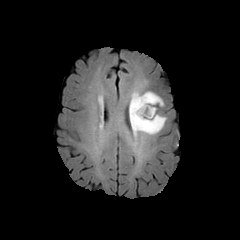
FLAIR MR image.
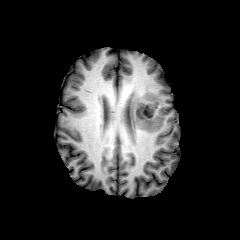
T1-weighted MR of the same slice.
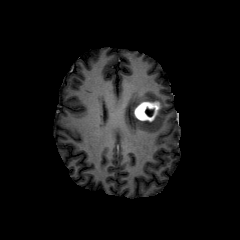
Same slice, post-contrast T1-weighted MRI.
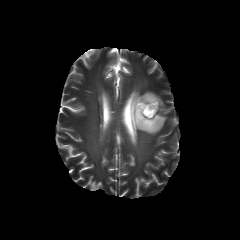
T2-weighted magnetic resonance of the same slice.
Brain.
enhancing_tumor:
  - (133, 100, 160, 122)
non-enhancing_tumor_core:
  - (145, 108, 153, 116)
edema:
  - (129, 90, 166, 136)